Head
FLAIR MRI.
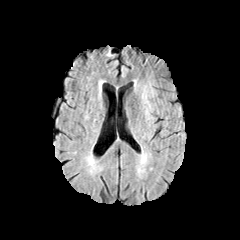
T1-weighted MR.
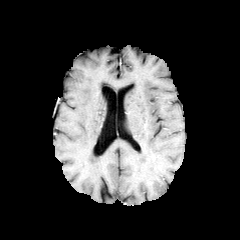
Post-contrast T1-weighted magnetic resonance.
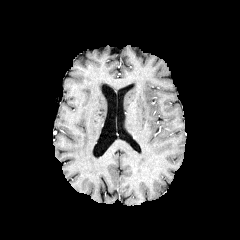
T2-weighted MR.
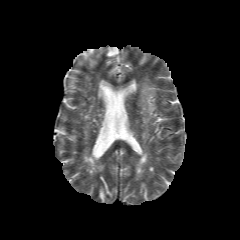
{
  "edema": [
    "[142,85,153,119]"
  ]
}